CT.

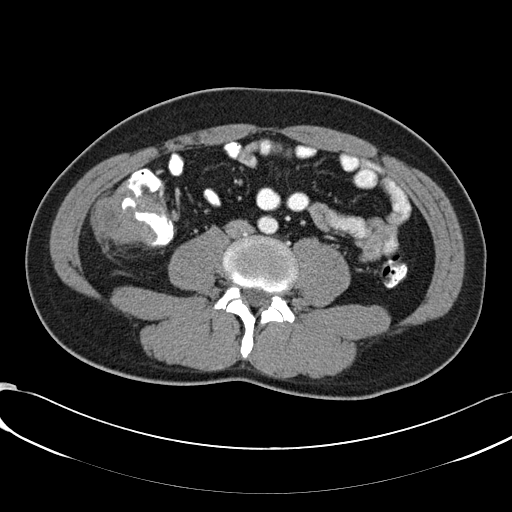

{"colon_tumor": ["136, 193, 162, 213", "91, 187, 155, 244"]}